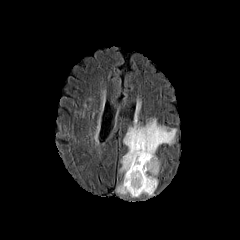
FLAIR magnetic resonance.
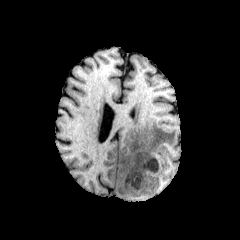
T1-weighted magnetic resonance.
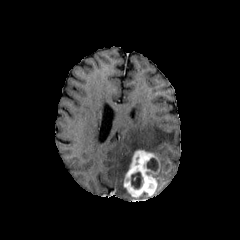
Post-contrast T1-weighted MR image of the same slice.
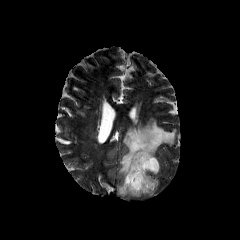
T2-weighted MR image of the same slice.
Image size 240x240 | Head
Annotated regions:
- non-enhancing tumor core: box(147, 158, 159, 171); box(131, 172, 143, 189)
- edema: box(117, 178, 129, 195); box(120, 118, 176, 177)
- enhancing tumor: box(124, 150, 160, 197)